512x512 px; Computed tomography 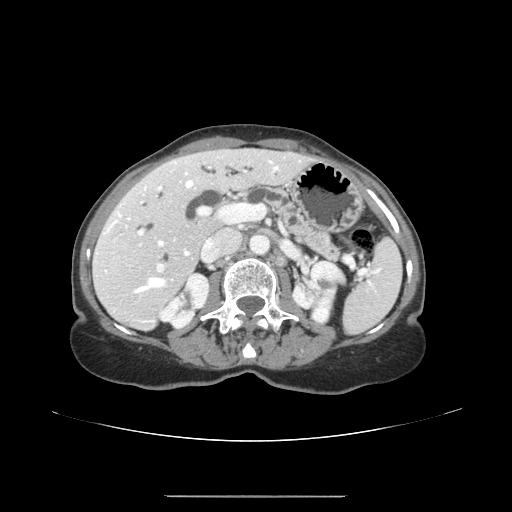 The pancreas lies within box(245, 187, 338, 260).